Image size 512x512, CT image 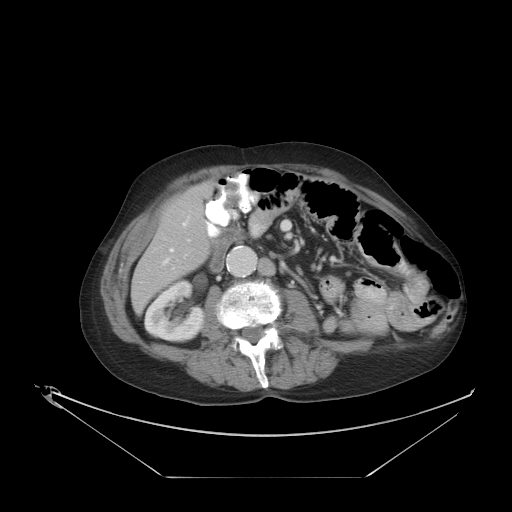

Colon tumor — 222, 181, 241, 209.